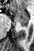 Image size 34x51, MRI, Medial temporal lobe

posterior hippocampus: (left=20, top=23, right=27, bottom=26) | anterior hippocampus: (left=11, top=7, right=28, bottom=23)